CT scan slice

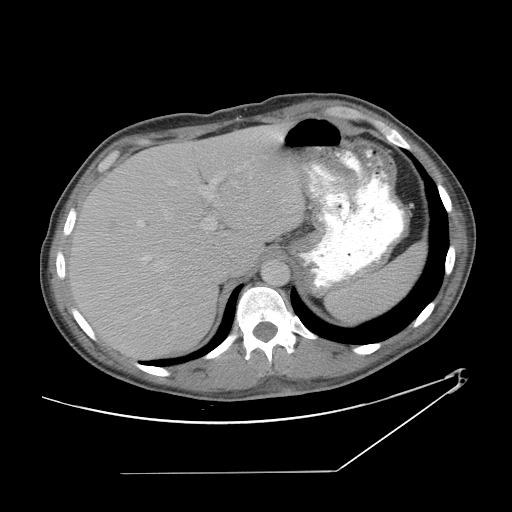
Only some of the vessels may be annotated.
hepatic vessel: 168 181 176 185, 215 195 218 196, 200 172 226 199, 156 262 165 270, 153 310 156 313, 168 287 170 288, 159 203 171 220, 143 253 149 260, 138 220 143 226, 201 218 215 229, 236 166 240 171, 233 181 236 184